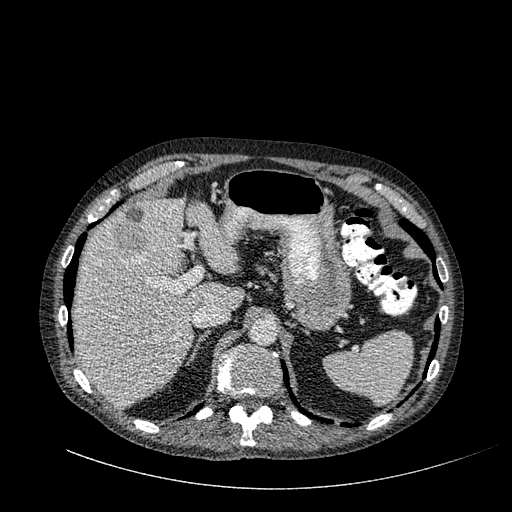
Image size 512x512 | Abdomen | CT slice
Liver: bounding box region(74, 197, 243, 406); region(188, 203, 236, 272).
Hepatic lesion: bounding box region(112, 206, 148, 257).